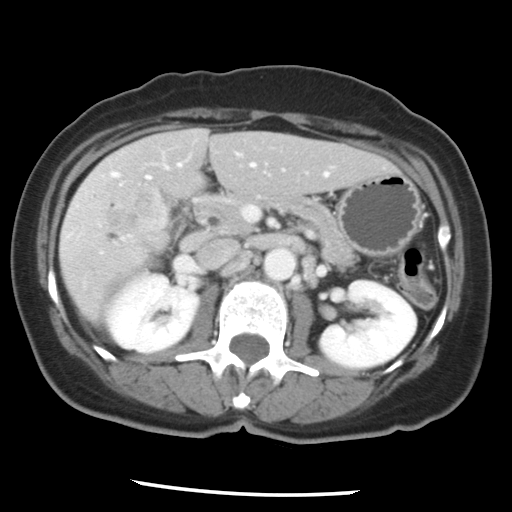 CT image

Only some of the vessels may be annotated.
The liver tumor is located at box=[106, 187, 163, 235]. 5 hepatic vessel regions appear at box=[326, 173, 327, 174]; box=[111, 172, 117, 176]; box=[147, 176, 148, 177]; box=[252, 163, 253, 165]; box=[242, 205, 258, 220].